Computed tomography; Slice index 63 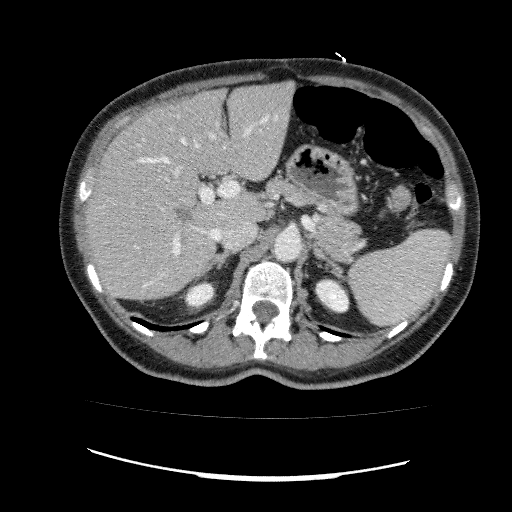
<segmentation>
  <hepatic_lesion>175:204:191:224</hepatic_lesion>
  <liver>85:81:295:299</liver>
  <kidney>187:284:212:305, 317:281:348:310</kidney>
</segmentation>